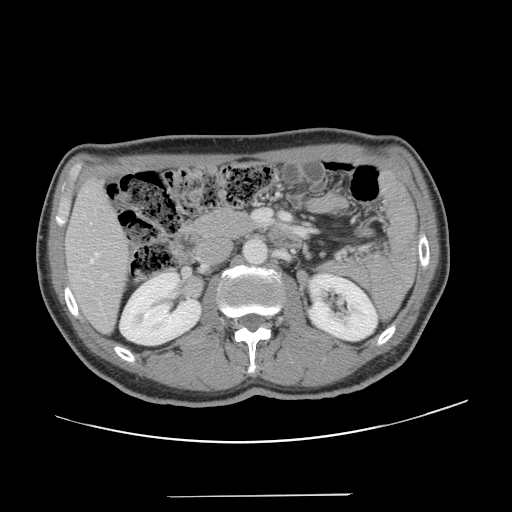 Computed tomography; 512x512; Abdomen

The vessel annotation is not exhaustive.
Findings:
• hepatic vessel: (left=95, top=253, right=98, bottom=256), (left=90, top=222, right=91, bottom=223), (left=91, top=260, right=93, bottom=262)